Field of view 35x52 mm | Slice 21 of 38 | 35x52 | Medial temporal lobe | MRI
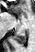 2 posterior hippocampus regions appear at (left=9, top=36, right=12, bottom=38), (left=12, top=32, right=26, bottom=45).